CT slice

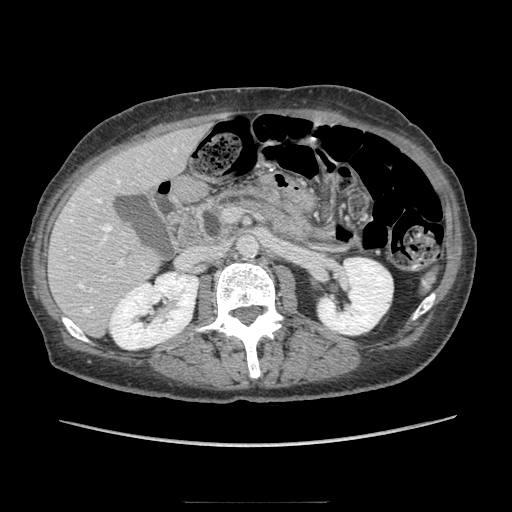
Pancreas: bounding box <bbox>196, 183, 312, 243</bbox>.